Field of view 403x403 mm. Computed tomography. 512x512. Abdomen. Slice index 92.

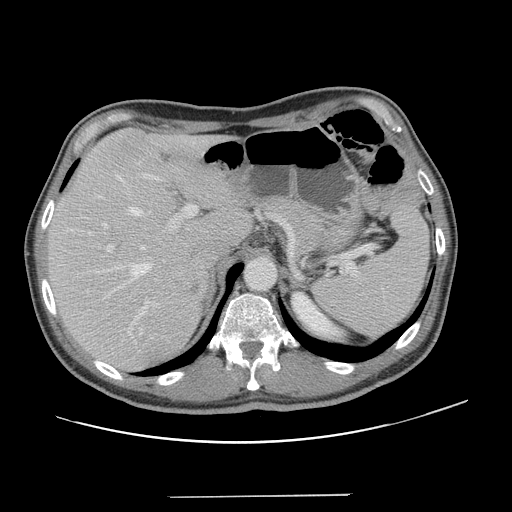
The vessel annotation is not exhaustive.
Segmented structures:
* liver tumor: <box>188,283,201,295</box>
* hepatic vessel: <box>107,263,150,295</box>, <box>106,244,113,251</box>, <box>171,217,179,222</box>, <box>183,205,196,216</box>, <box>144,174,160,180</box>, <box>139,328,141,333</box>, <box>149,211,150,213</box>, <box>141,245,144,249</box>, <box>117,176,122,180</box>, <box>128,326,132,334</box>, <box>88,232,91,235</box>, <box>133,301,156,324</box>, <box>103,224,106,227</box>, <box>130,207,140,215</box>, <box>70,230,73,230</box>